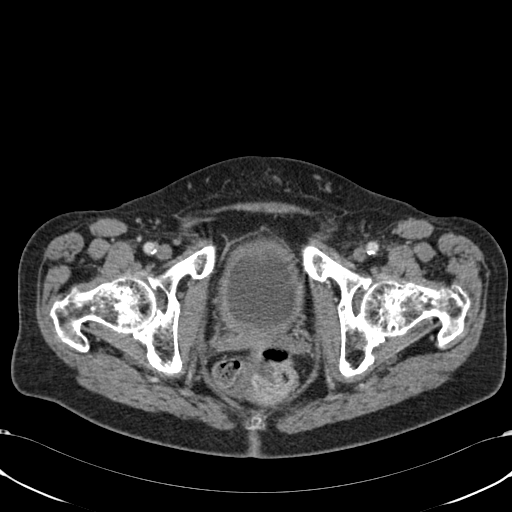

Pelvis; CT slice; 512x512
The urinary bladder is located at l=227, t=250, r=296, b=328.